Slice 27 of 34 | CT scan slice

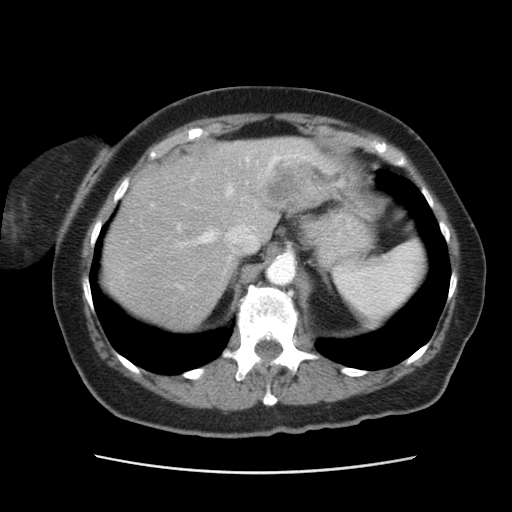 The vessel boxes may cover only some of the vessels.
hepatic_vessel:
  - [227,188,232,193]
  - [178,225,180,229]
  - [225,220,257,251]
  - [203,233,213,242]
liver_tumor:
  - [258,154,343,210]